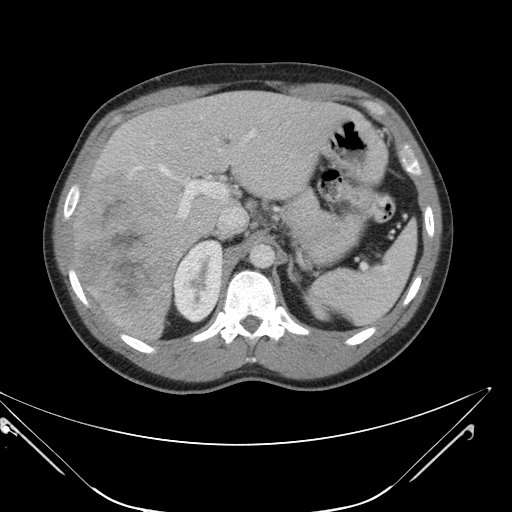
CT slice.
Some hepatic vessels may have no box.
<segmentation>
  <hepatic_vessel>[x1=241, y1=130, x2=254, y2=144], [x1=178, y1=178, x2=226, y2=217], [x1=219, y1=207, x2=243, y2=228], [x1=159, y1=164, x2=169, y2=175], [x1=128, y1=166, x2=142, y2=177], [x1=151, y1=141, x2=152, y2=146], [x1=218, y1=148, x2=221, y2=150], [x1=193, y1=134, x2=195, y2=135]</hepatic_vessel>
  <liver_tumor>[x1=75, y1=177, x2=175, y2=316]</liver_tumor>
</segmentation>